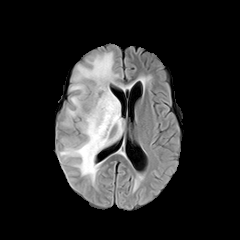
FLAIR MR.
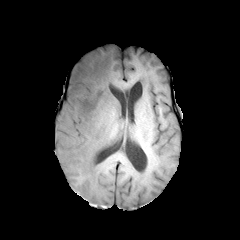
T1-weighted MRI.
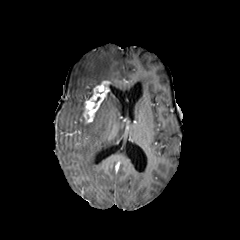
Same slice, post-contrast T1-weighted MRI.
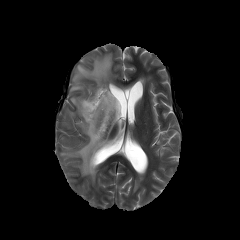
Same slice, T2-weighted magnetic resonance.
240x240 px
Enhancing tumor at x1=82 y1=80 x2=109 y2=122.
Edema at x1=60 y1=52 x2=124 y2=183.
Non-enhancing tumor core at x1=80 y1=96 x2=89 y2=113.